Liver | Slice index 92 | Image size 512x512 | Computed tomography | Field of view 404x404 mm
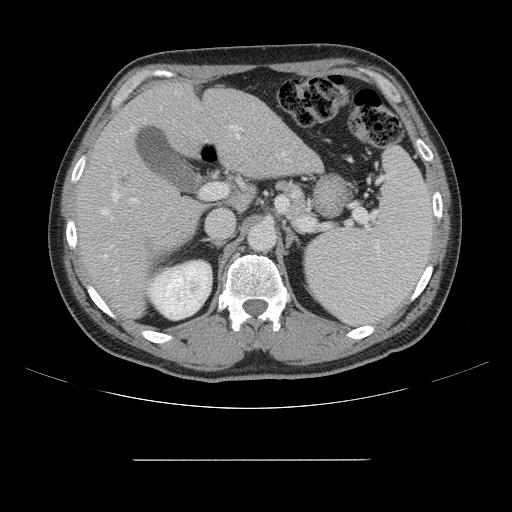 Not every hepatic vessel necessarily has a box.
15 hepatic vessel regions are bounded by <box>111,217,112,219</box>, <box>281,152,284,156</box>, <box>113,171,115,176</box>, <box>131,198,138,202</box>, <box>229,125,237,129</box>, <box>115,268,116,270</box>, <box>100,209,108,214</box>, <box>102,184,105,184</box>, <box>116,278,118,282</box>, <box>113,192,119,200</box>, <box>104,254,106,257</box>, <box>119,275,120,277</box>, <box>130,127,134,130</box>, <box>111,245,113,247</box>, <box>236,133,238,137</box>. The liver tumor is located at <box>122,176,130,185</box>.